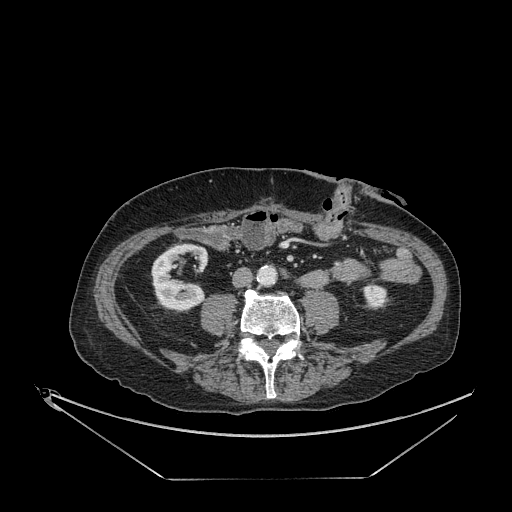

Computed tomography
2 kidney regions appear at x1=364 y1=285 x2=386 y2=308, x1=152 y1=244 x2=207 y2=310.